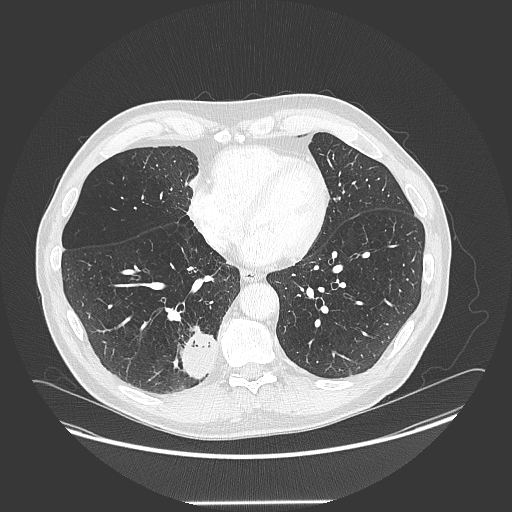

Computed tomography

Segmented structures:
- lung tumor: rect(180, 324, 217, 378)